Medial temporal lobe. Magnetic resonance. 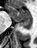
Annotated regions:
* posterior hippocampus: 16 22 30 29
* anterior hippocampus: 8 6 31 21